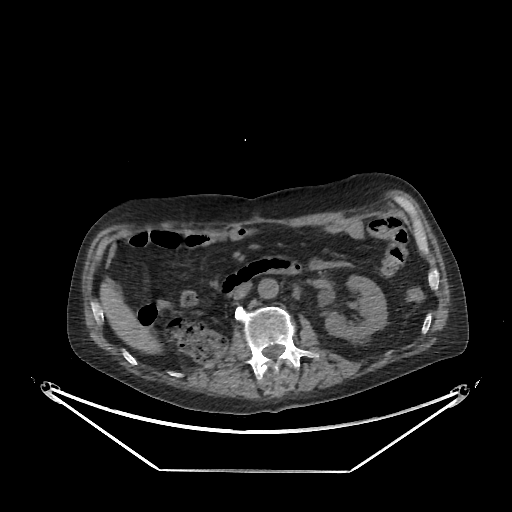 CT
{
  "liver": [
    "[x1=100, y1=280, x2=160, y2=352]"
  ],
  "kidney": [
    "[x1=318, y1=275, x2=387, y2=342]"
  ]
}